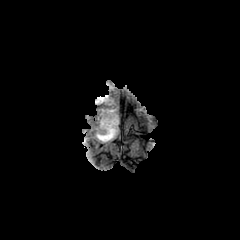
FLAIR MRI.
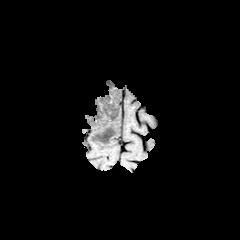
T1-weighted MR image.
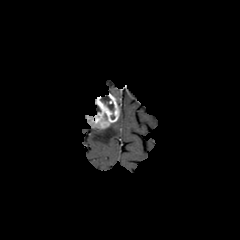
Same slice, post-contrast T1-weighted MR image.
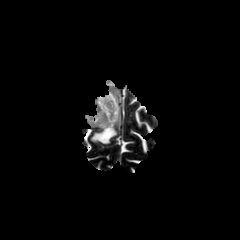
T2-weighted MRI.
240x240
edema:
  - l=92, t=123, r=117, b=143
enhancing_tumor:
  - l=85, t=93, r=119, b=129